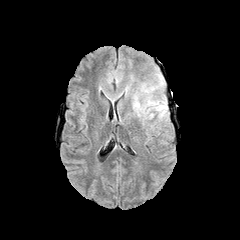
FLAIR MRI.
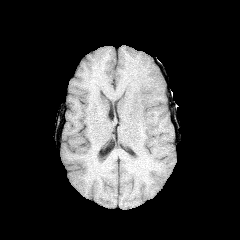
T1-weighted magnetic resonance.
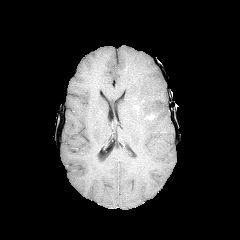
Post-contrast T1-weighted MRI.
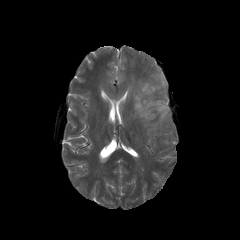
Same slice, T2-weighted MR image.
Head
edema:
  - box(134, 109, 147, 122)
  - box(133, 70, 167, 125)
non-enhancing_tumor_core:
  - box(134, 97, 153, 119)